CT scan slice, Image width 405 mm, Slice index 24
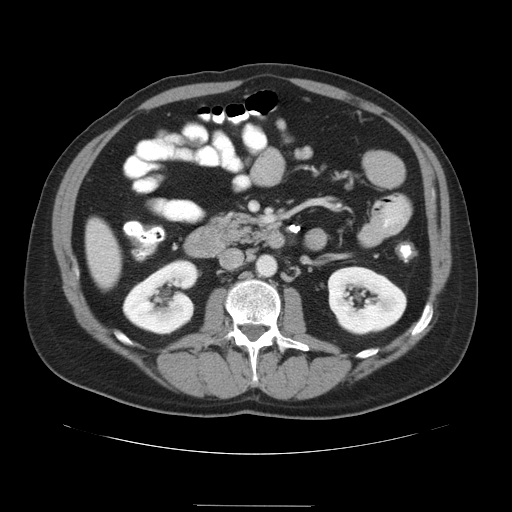
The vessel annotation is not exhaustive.
{"hepatic_vessel": ["left=112, top=265, right=113, bottom=266", "left=90, top=236, right=93, bottom=239"]}